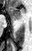
MRI, Medial temporal lobe
Annotated regions:
- anterior hippocampus: (left=7, top=7, right=20, bottom=19)